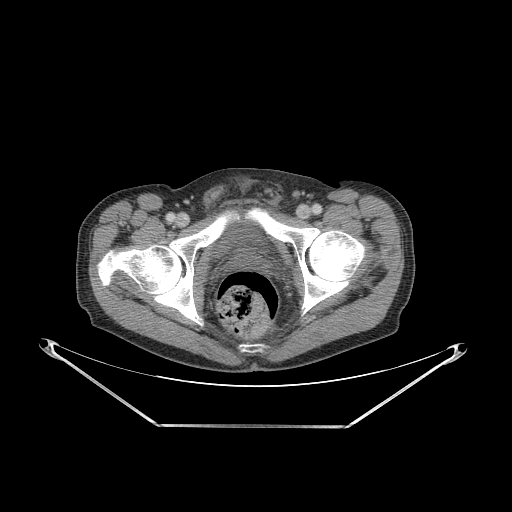 CT, 512x512
3 bone regions appear at left=98, top=214, right=230, bottom=322; left=242, top=345, right=256, bottom=352; left=246, top=209, right=364, bottom=312.